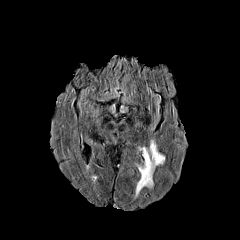
FLAIR MRI.
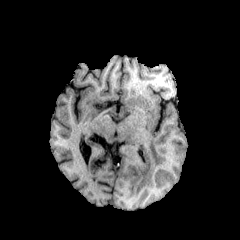
T1-weighted magnetic resonance of the same slice.
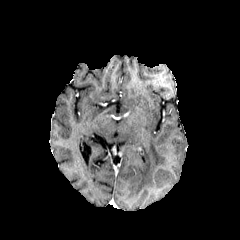
Post-contrast T1-weighted MR of the same slice.
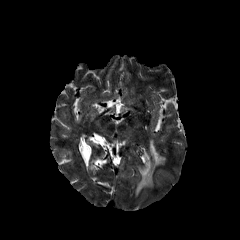
T2-weighted MRI.
Head. 240x240 px.
edema: x1=134, y1=139, x2=165, y2=199